320x320, MR

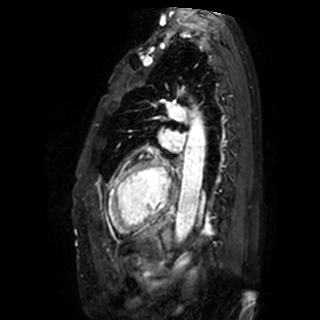

Left atrium = box=[160, 131, 182, 150].